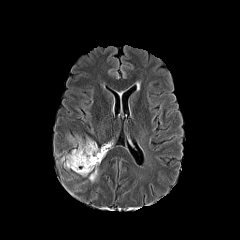
FLAIR MR.
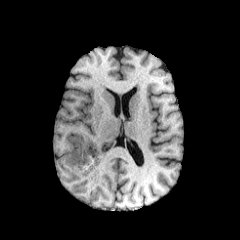
T1-weighted magnetic resonance.
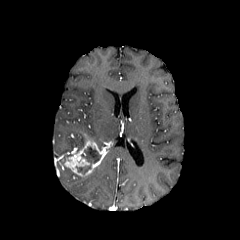
Post-contrast T1-weighted magnetic resonance.
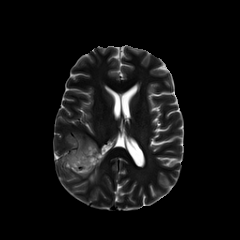
T2-weighted magnetic resonance.
Image size 240x240. Brain.
The enhancing tumor is located at box=[64, 139, 105, 176]. The edema appears at box=[89, 168, 97, 182]. 2 non-enhancing tumor core regions are located at box=[73, 138, 84, 151]; box=[75, 146, 101, 174].